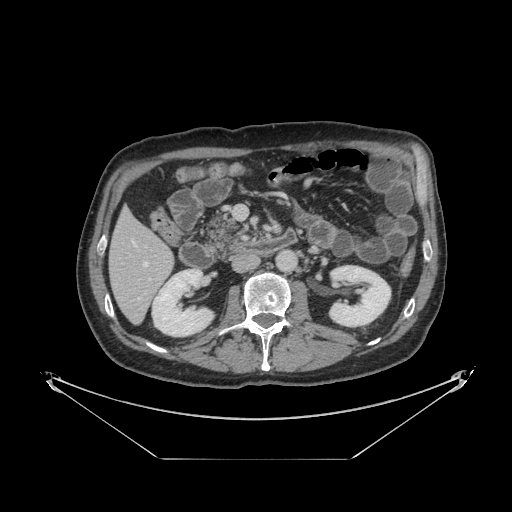

CT slice
Pancreas: 202,212,246,259.